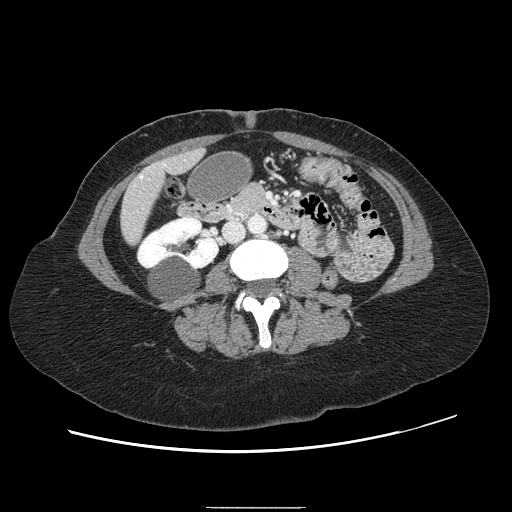
CT
pancreas:
  - (x1=232, y1=184, x2=267, y2=214)